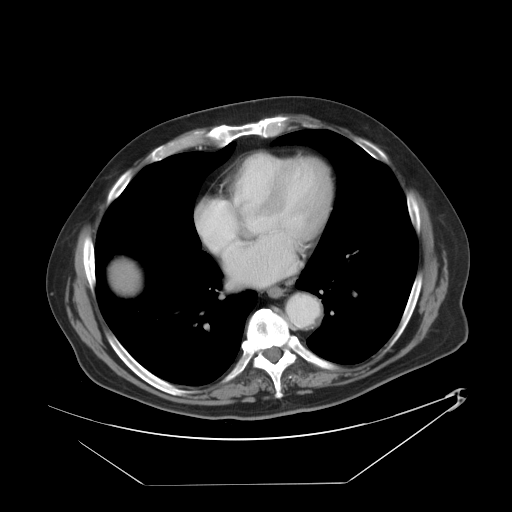 Computed tomography
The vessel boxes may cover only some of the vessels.
liver_tumor:
  - box(111, 263, 138, 293)